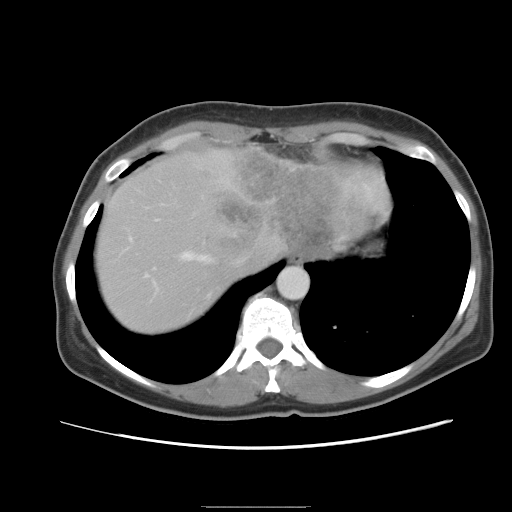 Abdomen. CT slice.

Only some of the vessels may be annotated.
Hepatic vessel = bbox=[153, 281, 156, 291]; bbox=[155, 218, 158, 219]; bbox=[145, 274, 148, 276]; bbox=[130, 238, 131, 242]; bbox=[180, 252, 202, 261].
Liver tumor = bbox=[199, 146, 375, 266].